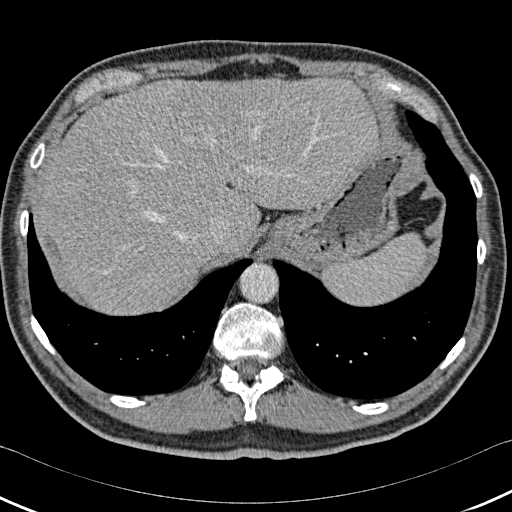

CT image
Bone — (left=353, top=403, right=387, bottom=414), (left=20, top=210, right=28, bottom=235), (left=440, top=338, right=464, bottom=368), (left=214, top=303, right=281, bottom=360), (left=30, top=143, right=44, bottom=168), (left=470, top=173, right=481, bottom=197), (left=110, top=395, right=145, bottom=407), (left=220, top=364, right=283, bottom=420), (left=31, top=316, right=54, bottom=354), (left=477, top=239, right=485, bottom=263).
Liver — (left=38, top=77, right=373, bottom=314).
Lung — (left=27, top=213, right=252, bottom=395), (left=272, top=109, right=477, bottom=402).